FLAIR MR image.
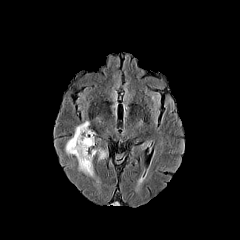
T1-weighted MR image.
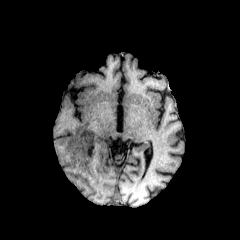
Post-contrast T1-weighted MR image.
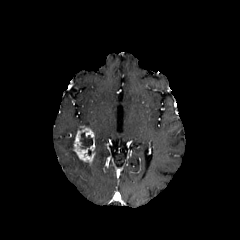
T2-weighted magnetic resonance.
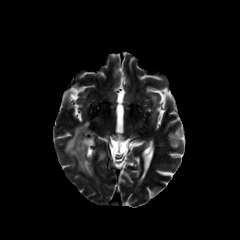
edema: x1=93, y1=146, x2=108, y2=162; x1=65, y1=126, x2=95, y2=177 | non-enhancing tumor core: x1=79, y1=132, x2=92, y2=149 | enhancing tumor: x1=73, y1=125, x2=94, y2=162